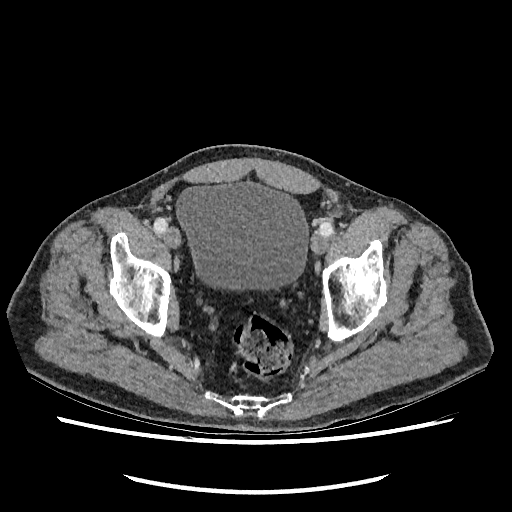
Pelvis, Image size 512x512, CT scan slice

The urinary bladder is at (176, 180, 308, 289).